CT image | Slice 36/74 | Liver 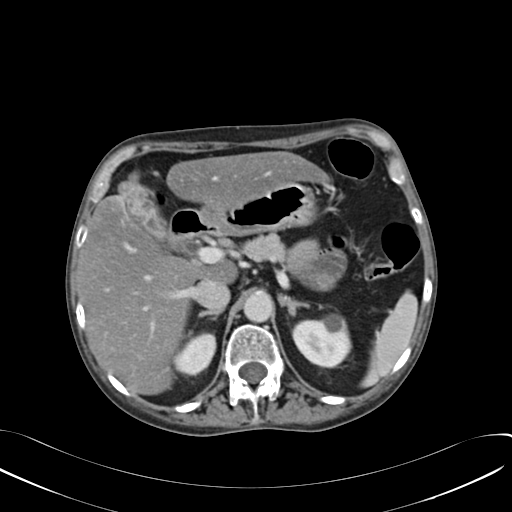
* kidney: 179 337 213 372, 294 322 347 365
* liver: 167 151 328 210, 79 179 236 394
* hepatic lesion: 123 185 149 217